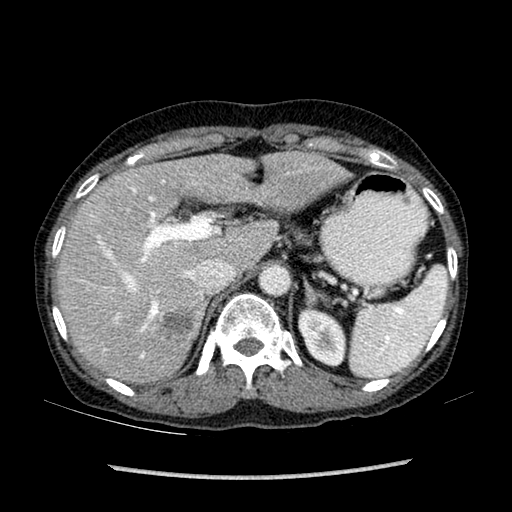

Liver | CT image
Segmented structures:
• hepatic lesion: x1=159, y1=307, x2=197, y2=335
• liver: x1=58, y1=152, x2=347, y2=382
• kidney: x1=300, y1=312, x2=343, y2=363